CT image | 512x512 | Liver

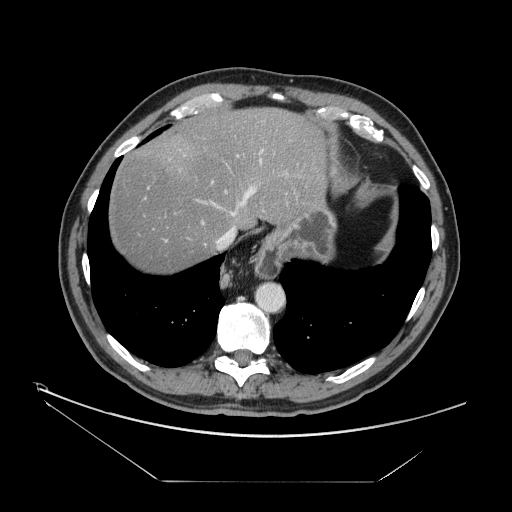 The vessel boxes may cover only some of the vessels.
hepatic vessel: bbox=[231, 227, 235, 230]; bbox=[231, 213, 235, 215]; bbox=[241, 186, 254, 205]; bbox=[261, 150, 262, 151]